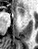
MR image.
<segmentation>
  <anterior_hippocampus>x1=16, y1=7, x2=24, y2=16</anterior_hippocampus>
</segmentation>